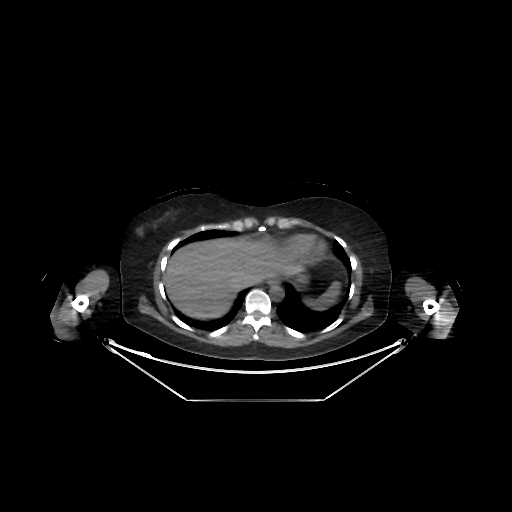 CT slice. The liver appears at 163 236 307 318.